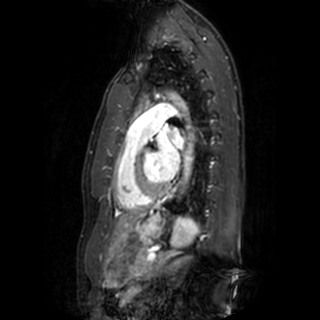
MRI; Heart
The left atrium is at bbox=[156, 128, 183, 180].